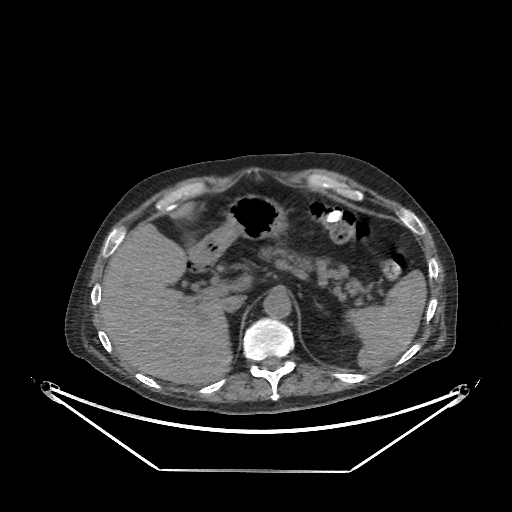

512x512 px; CT image
Liver at [93,223,250,384], [170,203,192,217].